Computed tomography, Field of view 345x345 mm, 512x512

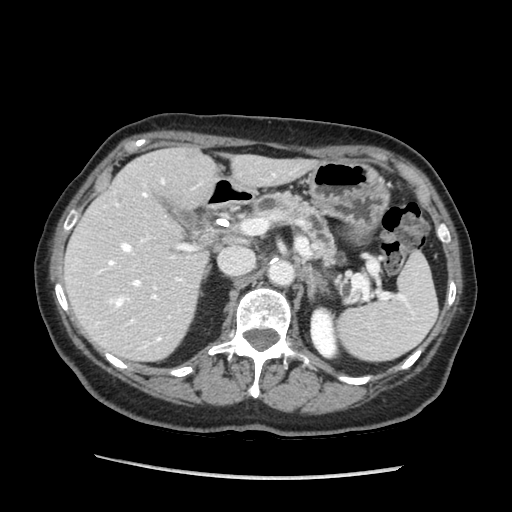 Pancreas at (x1=251, y1=193, x2=345, y2=266).